Head
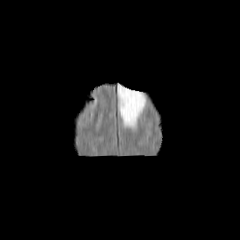
FLAIR MRI.
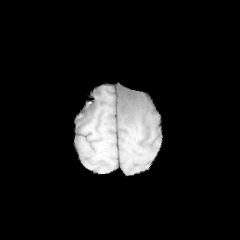
Same slice, T1-weighted MR image.
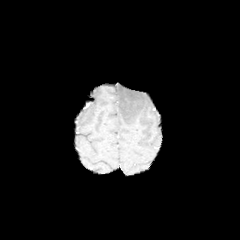
Post-contrast T1-weighted MR image of the same slice.
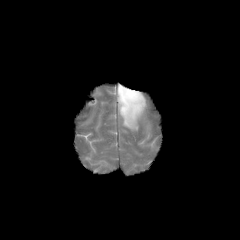
T2-weighted MR image of the same slice.
The edema appears at bbox=[117, 83, 146, 129].